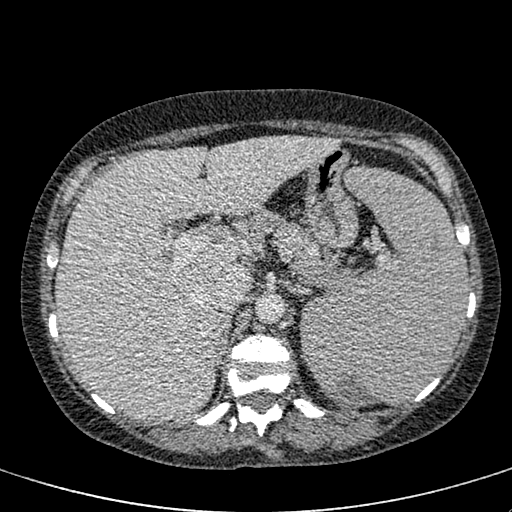 CT scan slice. Liver at region(58, 137, 337, 420).